FLAIR MRI.
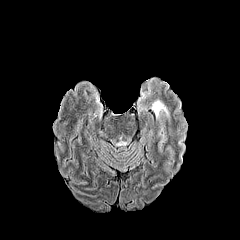
T1-weighted MR image.
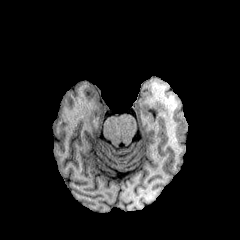
Post-contrast T1-weighted MR image.
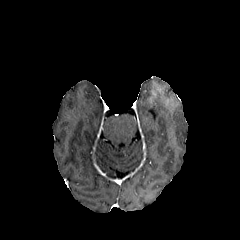
T2-weighted MR.
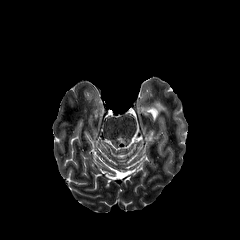
Edema: bounding box [151, 101, 170, 124].